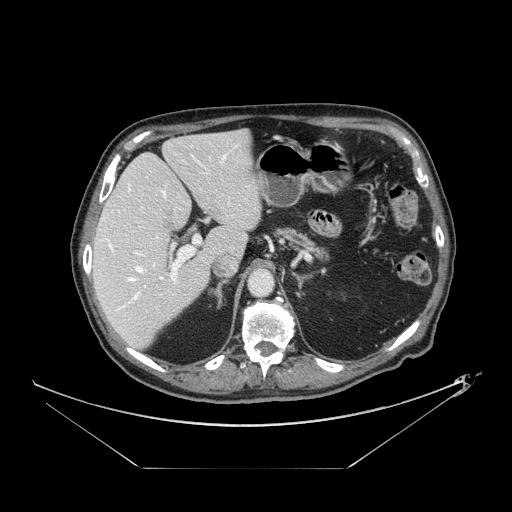 Abdomen; 512x512 px; CT image
Pancreas — (279,229,327,260).